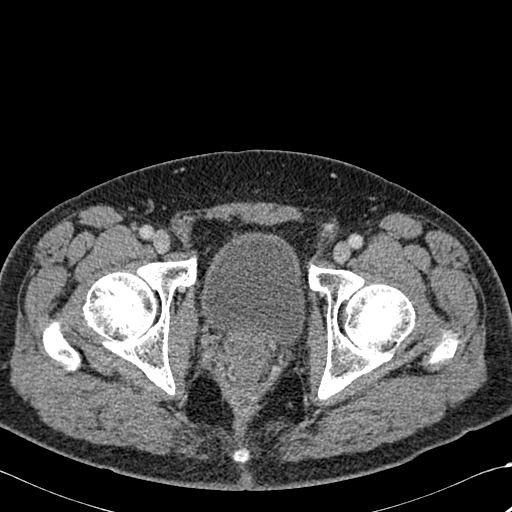

CT image.
Bone = rect(430, 332, 456, 363); rect(83, 258, 196, 394); rect(43, 322, 79, 370); rect(309, 265, 414, 399); rect(237, 453, 244, 460).